FLAIR MRI.
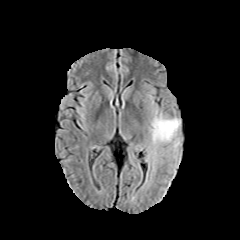
T1-weighted MRI.
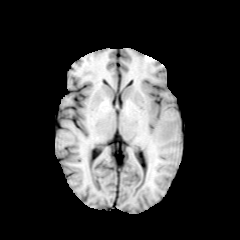
Post-contrast T1-weighted MR.
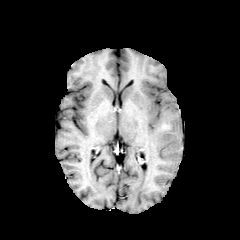
T2-weighted MR image.
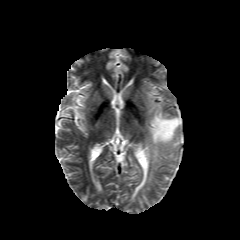
Brain, Image size 240x240
edema: (left=140, top=108, right=181, bottom=165)